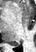
MR.
Segmented structures:
• posterior hippocampus: box(11, 43, 19, 46)